Brain. 240x240.
FLAIR magnetic resonance.
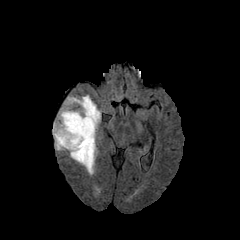
T1-weighted magnetic resonance.
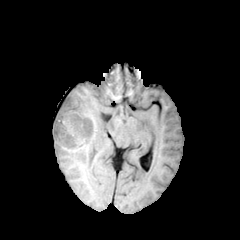
Post-contrast T1-weighted magnetic resonance.
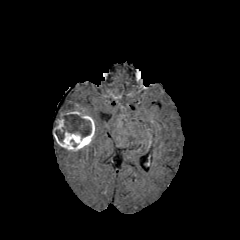
T2-weighted MRI.
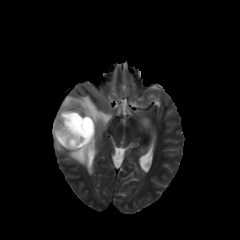
Edema = (x1=54, y1=94, x2=101, y2=175).
Non-enhancing tumor core = (x1=55, y1=97, x2=91, y2=143).
Enhancing tumor = (x1=53, y1=104, x2=94, y2=150).